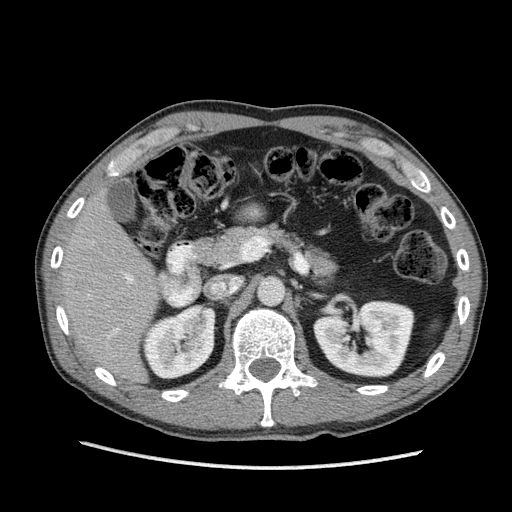
CT scan slice. Liver. kidney: region(145, 306, 214, 377); region(314, 302, 412, 375) | liver: region(58, 186, 170, 384)